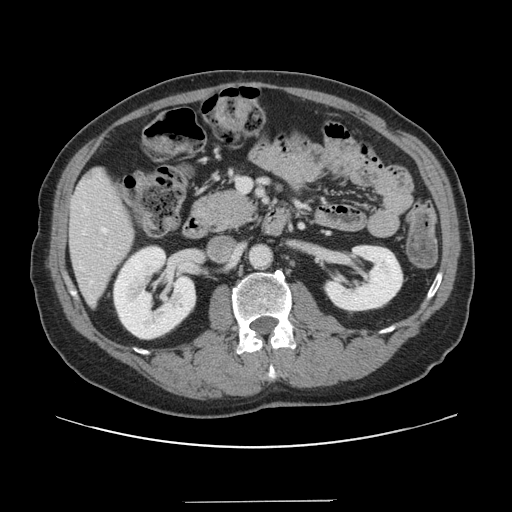

Abdomen; Computed tomography; Image size 512x512
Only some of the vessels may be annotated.
2 hepatic vessel regions appear at <bbox>102, 228, 106, 232</bbox>, <bbox>238, 179, 250, 191</bbox>.